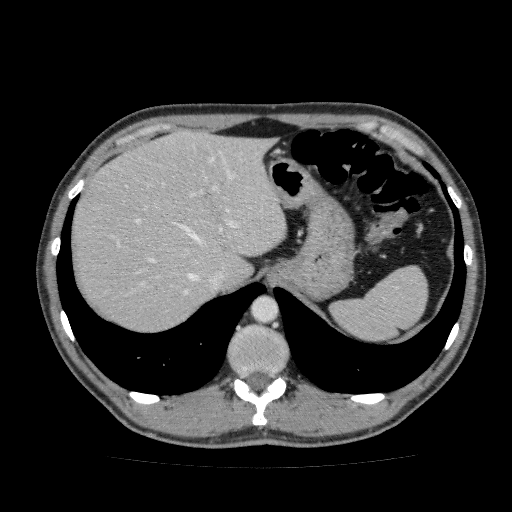
Computed tomography, 512x512 px
{"liver": ["x1=71 y1=130 x2=286 y2=332"]}